Brain, Field of view 240x240 mm
FLAIR MR.
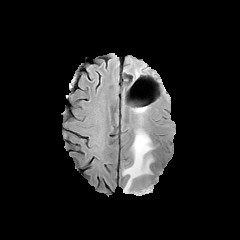
T1-weighted MRI.
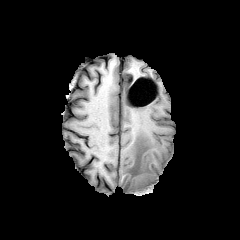
Post-contrast T1-weighted magnetic resonance.
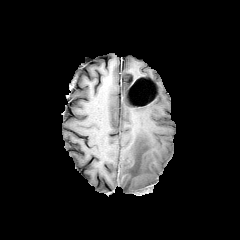
T2-weighted MR image.
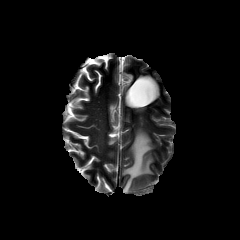
Findings:
• edema: [x1=122, y1=128, x2=153, y2=193]